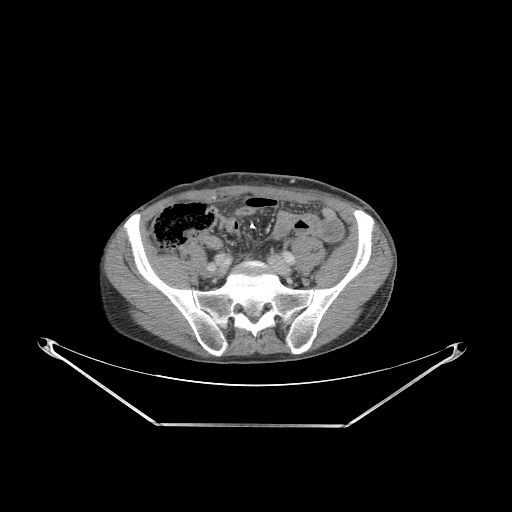
512x512 px; CT slice
• bone: (x1=124, y1=210, x2=373, y2=355)